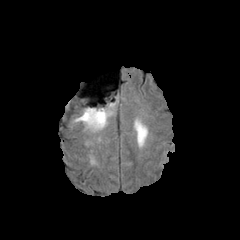
FLAIR MR image.
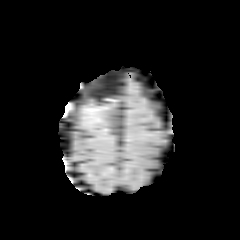
T1-weighted MRI.
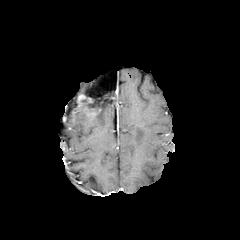
Post-contrast T1-weighted MRI.
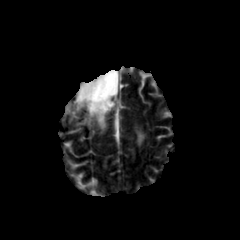
T2-weighted MRI of the same slice.
Head
2 edema regions are located at (x1=133, y1=124, x2=148, y2=145), (x1=73, y1=102, x2=115, y2=133). The non-enhancing tumor core lies within (x1=88, y1=100, x2=111, y2=115).